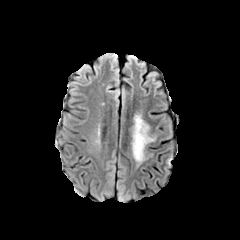
FLAIR magnetic resonance.
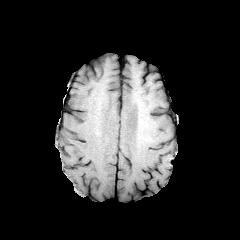
T1-weighted MR image.
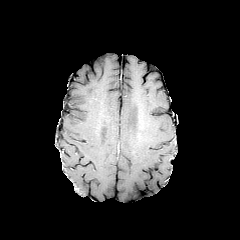
Post-contrast T1-weighted MRI.
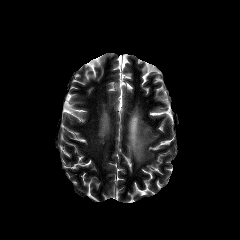
T2-weighted MR image.
The edema is bounded by (x1=131, y1=116, x2=154, y2=162).